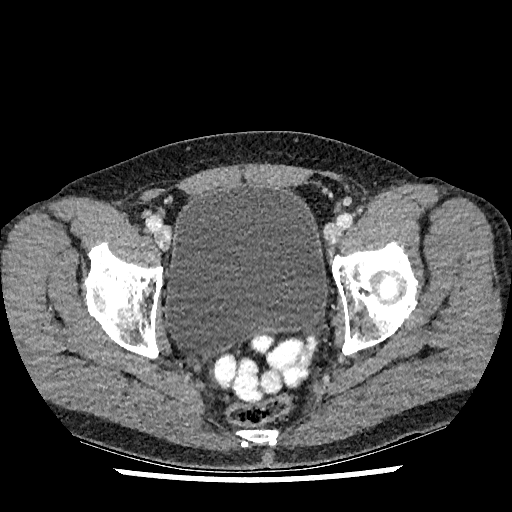
CT scan slice. urinary_bladder:
  - x1=164, y1=186, x2=327, y2=356